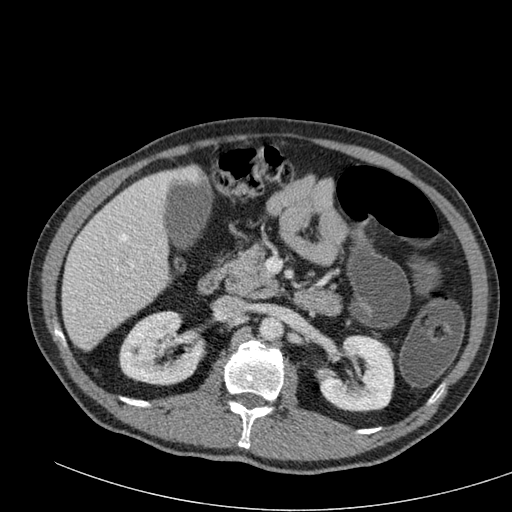

CT image | Image size 512x512 | Liver
liver: <box>62,166,200,348</box> | kidney: <box>120,312,202,384</box>, <box>319,336,393,410</box>